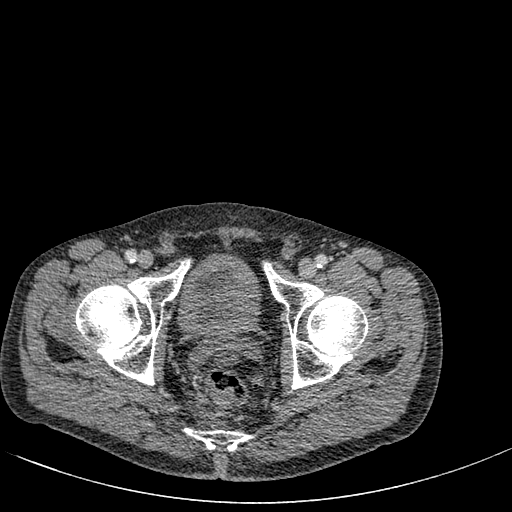 Computed tomography
urinary_bladder:
  - x1=175, y1=250, x2=263, y2=339